512x512; CT slice; Slice 157/277

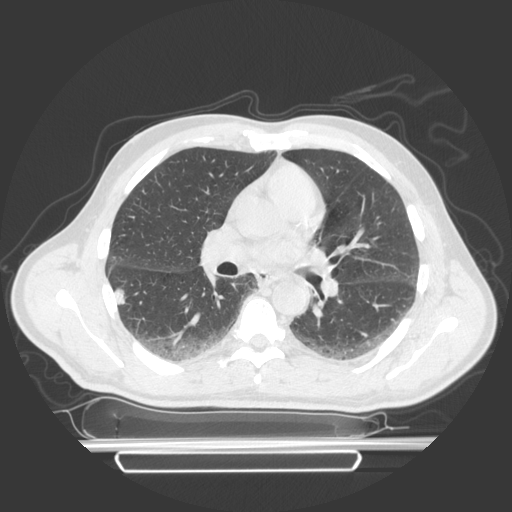

The lung tumor is bounded by <box>116,289,124,304</box>.